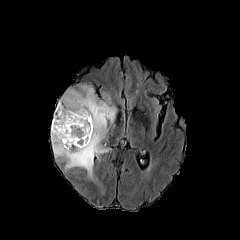
FLAIR MR image.
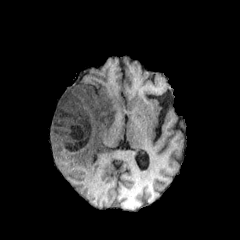
T1-weighted magnetic resonance.
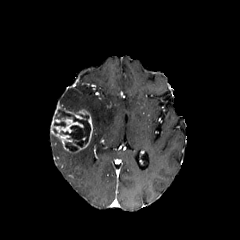
Post-contrast T1-weighted MR.
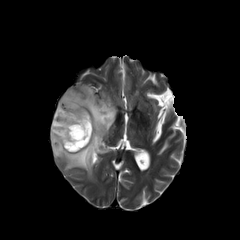
Same slice, T2-weighted magnetic resonance.
240x240 | Head
2 enhancing tumor regions are located at 65, 108, 93, 153; 51, 116, 83, 151. 3 non-enhancing tumor core regions are bounded by 61, 117, 90, 147; 54, 107, 71, 119; 65, 142, 78, 152. The edema is bounded by 50, 83, 117, 182.